Slice 83 of 155
FLAIR magnetic resonance.
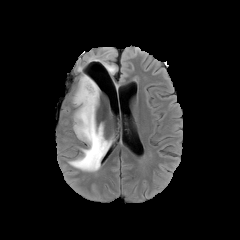
T1-weighted MR image.
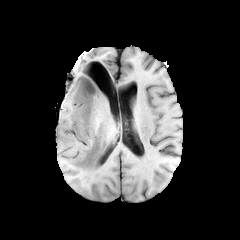
Post-contrast T1-weighted magnetic resonance.
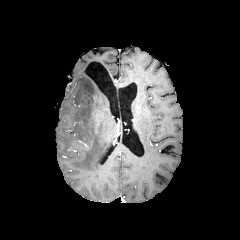
T2-weighted MR image.
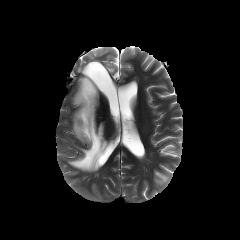
<segmentation>
  <edema>(x1=101, y1=60, x2=116, y2=74), (x1=68, y1=74, x2=112, y2=171)</edema>
</segmentation>